Slice index 94. Image width 240 mm. Head.
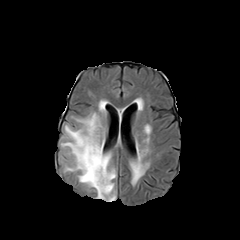
FLAIR MR image.
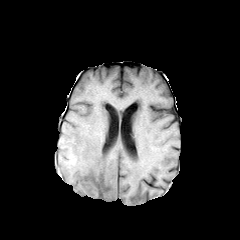
T1-weighted magnetic resonance.
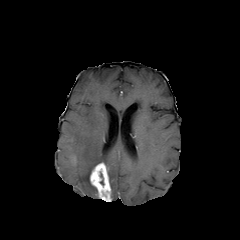
Post-contrast T1-weighted MR.
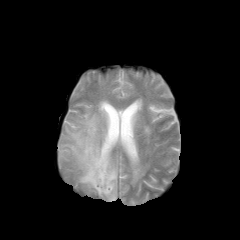
Same slice, T2-weighted MR.
{
  "enhancing_tumor": [
    "90 162 111 199"
  ],
  "edema": [
    "60 100 117 201",
    "132 162 142 181"
  ]
}